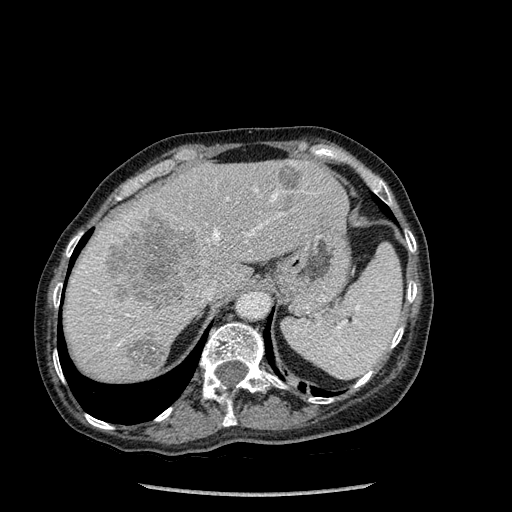
512x512 px | Computed tomography
12 bone regions are located at x1=85 y1=414 x2=113 y2=429, x1=389 y1=327 x2=403 y2=348, x1=66 y1=233 x2=81 y2=257, x1=155 y1=407 x2=172 y2=421, x1=405 y1=229 x2=416 y2=252, x1=53 y1=350 x2=63 y2=381, x1=407 y1=281 x2=416 y2=302, x1=354 y1=370 x2=372 y2=387, x1=53 y1=282 x2=62 y2=307, x1=308 y1=397 x2=333 y2=403, x1=371 y1=179 x2=392 y2=205, x1=200 y1=322 x2=287 y2=426. 4 hepatic lesion regions are located at x1=279 y1=166 x2=300 y2=191, x1=281 y1=196 x2=293 y2=211, x1=127 y1=331 x2=164 y2=369, x1=104 y1=212 x2=201 y2=312. The liver is at x1=63 y1=159 x2=349 y2=383. 5 lung regions are located at x1=264 y1=325 x2=278 y2=372, x1=375 y1=198 x2=391 y2=216, x1=72 y1=238 x2=86 y2=262, x1=286 y1=379 x2=335 y2=396, x1=57 y1=330 x2=201 y2=424.